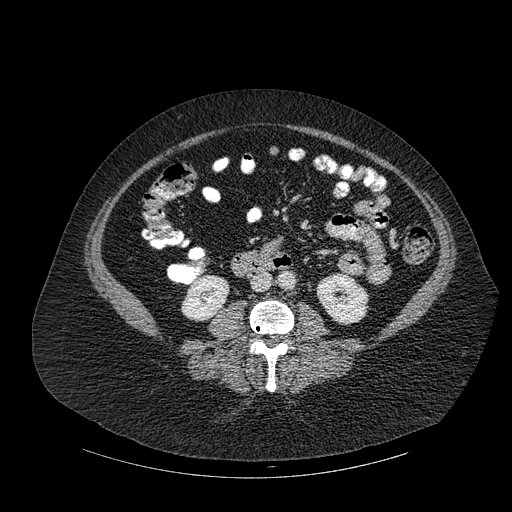
Abdomen | 512x512 | CT image
Bone: bounding box <bbox>250, 301, 293, 391</bbox>.
Kidney: bounding box <bbox>317, 274, 367, 323</bbox>, <bbox>182, 275, 228, 320</bbox>.